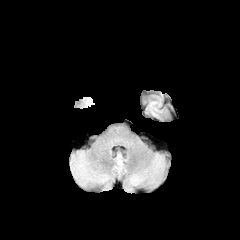
FLAIR MR image.
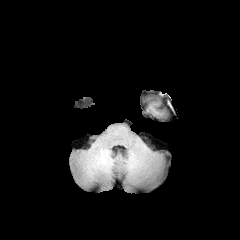
T1-weighted MR.
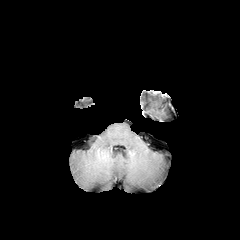
Post-contrast T1-weighted MRI.
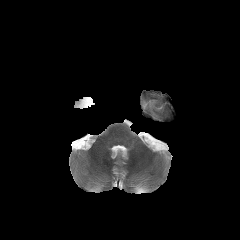
Same slice, T2-weighted MR image.
Brain
Non-enhancing tumor core — {"x1": 78, "y1": 97, "x2": 93, "y2": 106}.